Slice 167/407; Computed tomography

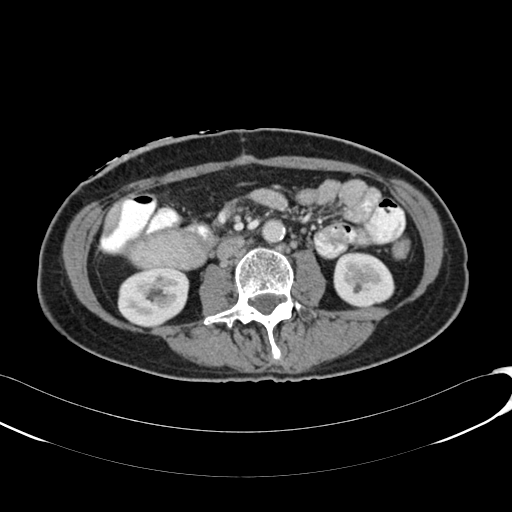 2 kidney regions are bounded by bbox(119, 268, 185, 325); bbox(334, 254, 393, 306). The liver appears at bbox(104, 204, 120, 231).